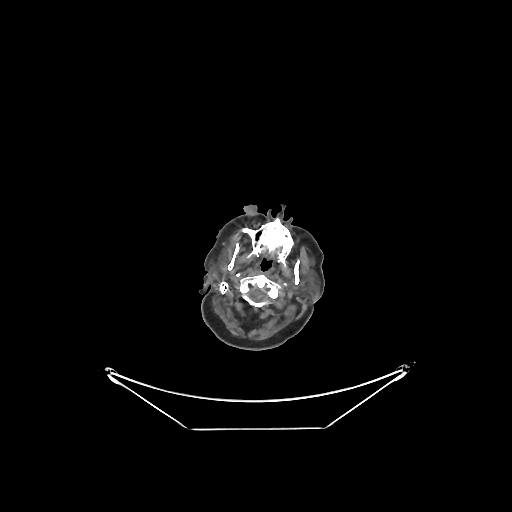 CT.
brain: region(246, 284, 269, 302)